Slice index 73 | Brain
FLAIR MRI.
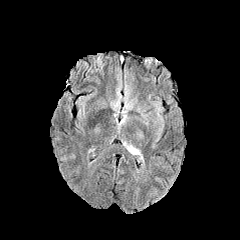
T1-weighted MRI.
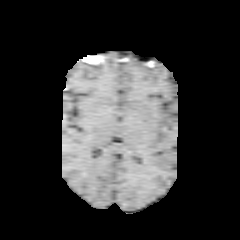
Post-contrast T1-weighted MR image.
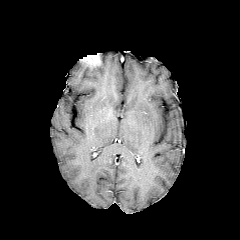
T2-weighted MR.
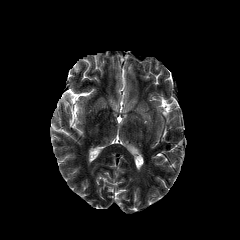
4 edema regions are bounded by 123,140,143,159; 110,75,137,133; 152,101,162,117; 136,106,148,125.